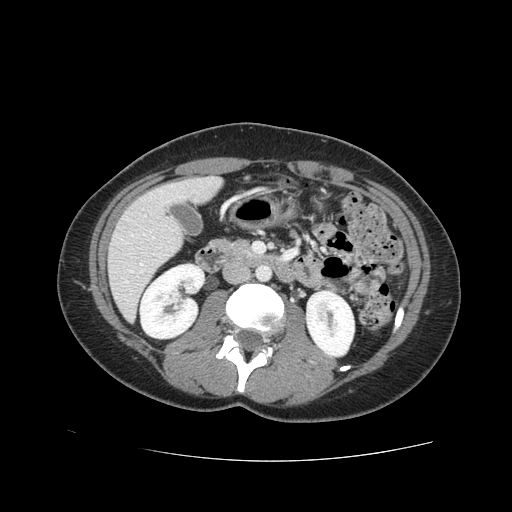
512x512 px; CT image; Abdomen
{
  "pancreas": [
    "left=215, top=239, right=252, bottom=258"
  ]
}